Brain; Slice 93/155
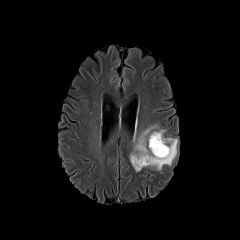
FLAIR MRI.
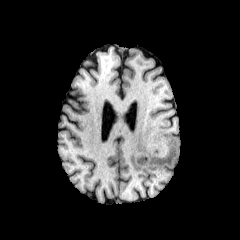
T1-weighted MR image of the same slice.
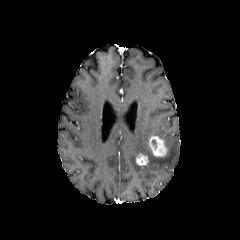
Post-contrast T1-weighted MRI.
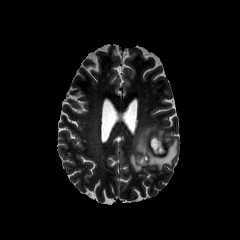
T2-weighted magnetic resonance.
Edema — <box>129,124,176,172</box>.
Enhancing tumor — <box>135,153,149,168</box>, <box>148,133,168,157</box>.